Image width 240 mm; Slice index 94
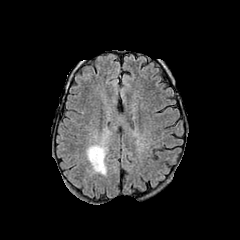
FLAIR magnetic resonance.
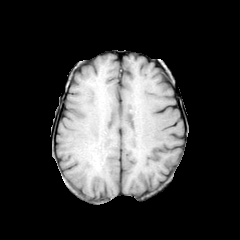
T1-weighted MRI.
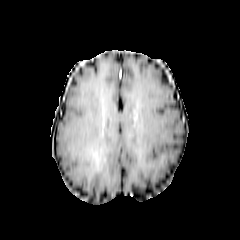
Post-contrast T1-weighted MRI.
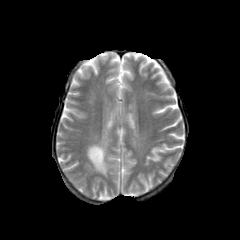
T2-weighted magnetic resonance.
edema:
  - (left=85, top=127, right=116, bottom=176)
non-enhancing_tumor_core:
  - (left=90, top=146, right=104, bottom=170)